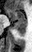

Magnetic resonance. Medial temporal lobe.

{"posterior_hippocampus": ["14 23 26 35"], "anterior_hippocampus": ["5 8 26 22"]}